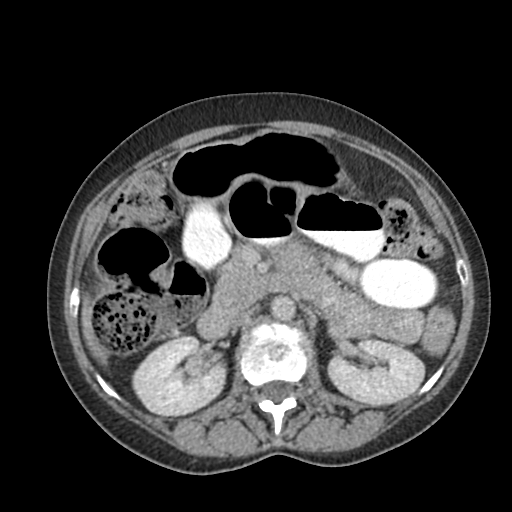 512x512 px. CT image.
Colon tumor = [150, 267, 172, 287].